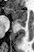 MR image
- anterior hippocampus: (x1=9, y1=7, x2=26, y2=21)
- posterior hippocampus: (x1=15, y1=22, x2=25, y2=27)